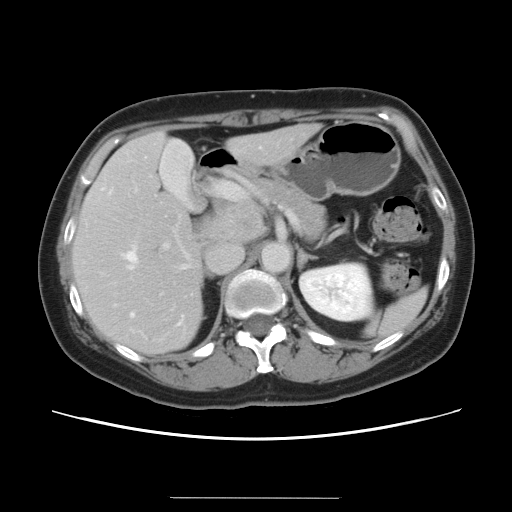
CT image.
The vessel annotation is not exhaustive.
<segmentation>
  <liver_tumor>(x1=213, y1=207, x2=260, y2=240)</liver_tumor>
  <hepatic_vessel>(x1=109, y1=190, x2=111, y2=194), (x1=135, y1=189, x2=136, y2=192), (x1=180, y1=265, x2=188, y2=269), (x1=178, y1=316, x2=183, y2=325), (x1=183, y1=251, x2=184, y2=253), (x1=114, y1=305, x2=115, y2=306), (x1=130, y1=313, x2=133, y2=316), (x1=163, y1=244, x2=168, y2=248), (x1=122, y1=247, x2=136, y2=268), (x1=218, y1=183, x2=243, y2=199), (x1=101, y1=188, x2=103, y2=190)</hepatic_vessel>
</segmentation>